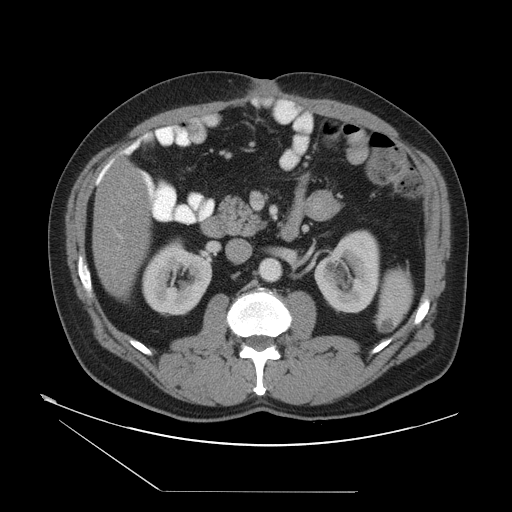
CT image
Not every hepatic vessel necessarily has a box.
Hepatic vessel — box(114, 230, 121, 239); box(122, 201, 124, 203); box(120, 218, 123, 222).